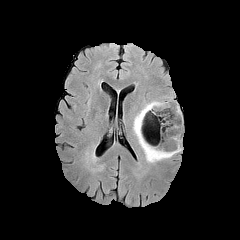
FLAIR MR.
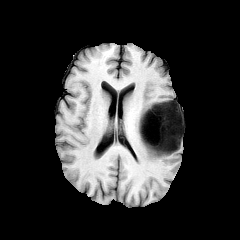
T1-weighted magnetic resonance.
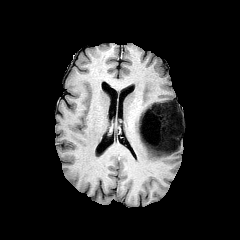
Post-contrast T1-weighted MRI.
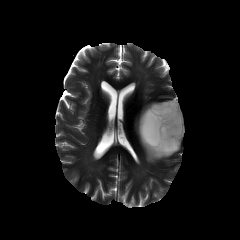
Same slice, T2-weighted MR image.
240x240 px, Head
• non-enhancing tumor core: 150, 102, 181, 153
• edema: 133, 100, 181, 162; 166, 99, 182, 131